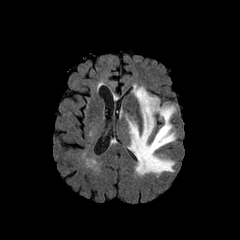
FLAIR magnetic resonance.
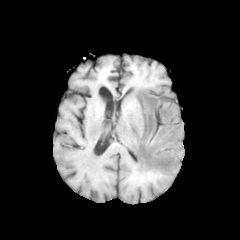
Same slice, T1-weighted MRI.
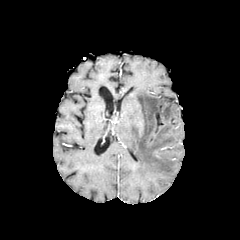
Post-contrast T1-weighted MR image.
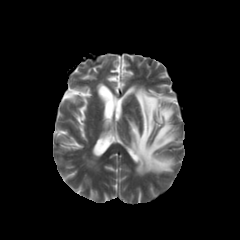
T2-weighted MR.
<segmentation>
  <edema>[x1=126, y1=84, x2=178, y2=175]</edema>
</segmentation>